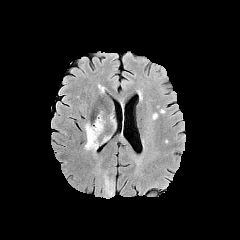
FLAIR MR image.
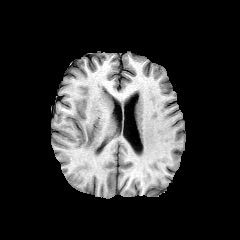
T1-weighted MR image.
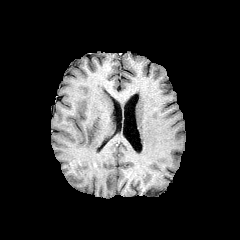
Post-contrast T1-weighted MR image of the same slice.
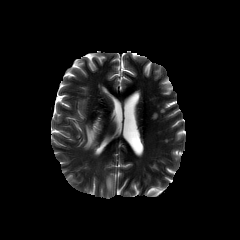
T2-weighted MRI of the same slice.
240x240 px
Segmented structures:
* edema: 84:114:105:150